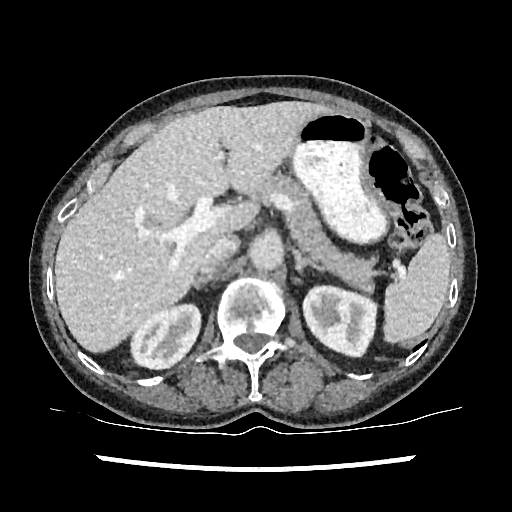

512x512 | Computed tomography | Liver

<segmentation>
  <liver><bbox>56, 102, 330, 350</bbox></liver>
  <kidney><bbox>132, 305, 199, 371</bbox>, <bbox>304, 287, 375, 356</bbox></kidney>
</segmentation>